Head, Slice 119/155
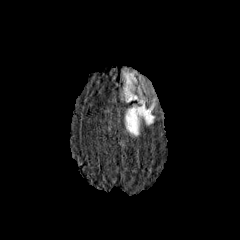
FLAIR MRI.
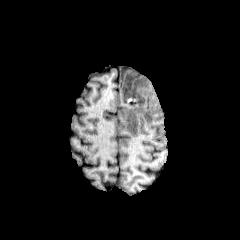
T1-weighted MR.
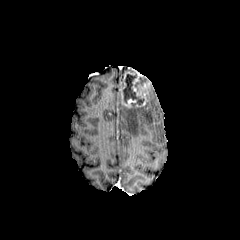
Post-contrast T1-weighted MR of the same slice.
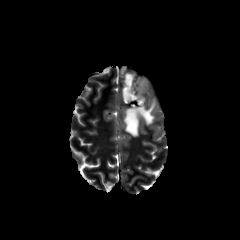
Same slice, T2-weighted MR.
The non-enhancing tumor core appears at [122, 74, 144, 104]. The edema lies within [125, 107, 155, 137]. The enhancing tumor is bounded by [120, 69, 154, 109].